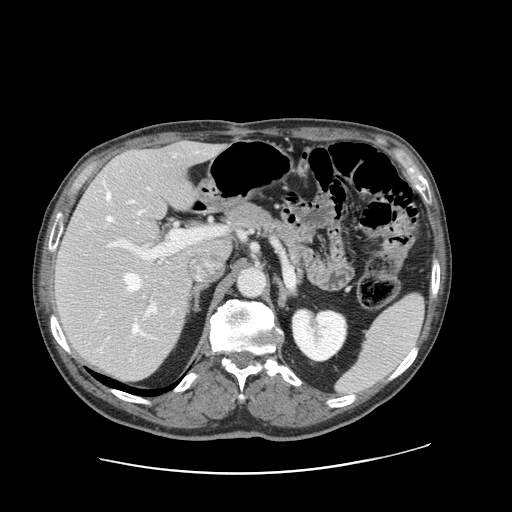

Liver; CT
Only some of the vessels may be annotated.
hepatic_vessel:
  - 106 192 110 199
  - 133 324 146 335
  - 138 211 142 213
  - 111 241 141 254
  - 125 274 139 290
  - 135 318 136 319
  - 107 217 111 221
  - 147 246 161 258
  - 126 201 133 202
  - 146 306 155 315